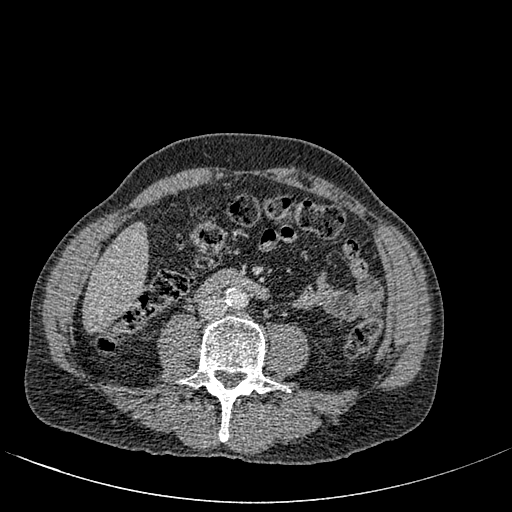 Liver, CT, 512x512 px
The liver lies within <bbox>85, 226, 146, 328</bbox>.